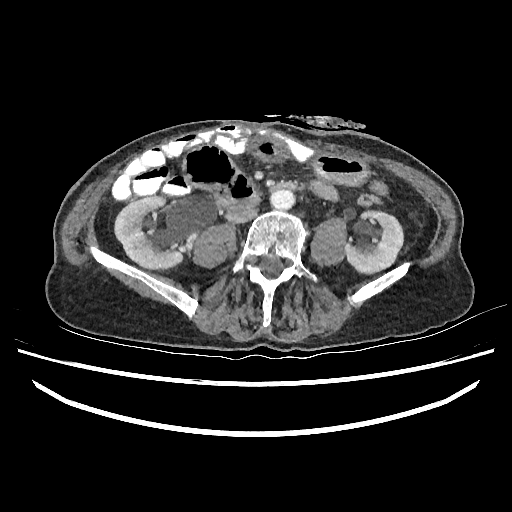
CT image
{"kidney": ["x1=345 y1=211 x2=402 y2=272", "x1=115 y1=196 x2=185 y2=268", "x1=186 y1=234 x2=195 y2=248"]}